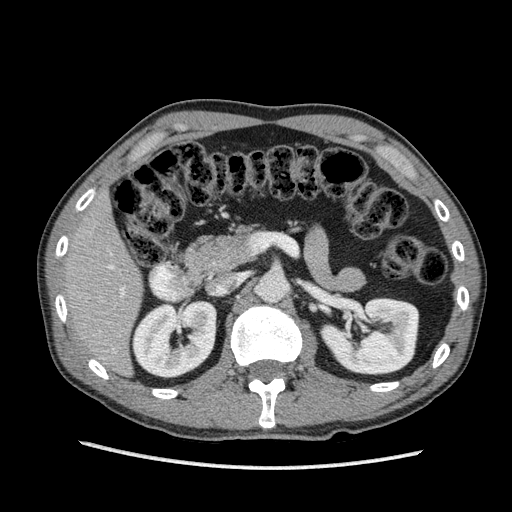 CT

The liver lies within 61 193 143 376. 2 kidney regions are bounded by 134 302 215 376, 322 299 417 373.